Field of view 240 mm wide, 1.00 mm slice spacing, Slice index 67
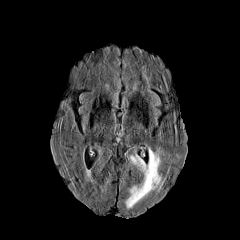
FLAIR MR image.
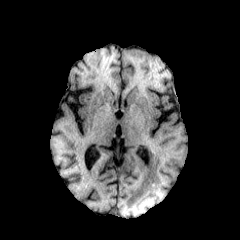
T1-weighted MRI.
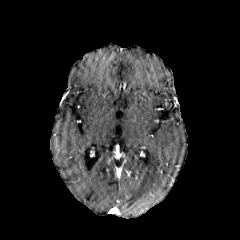
Post-contrast T1-weighted MR.
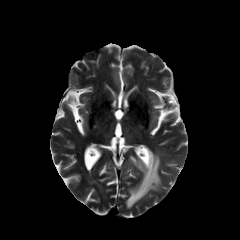
T2-weighted MR image of the same slice.
Edema: 125 148 160 212.